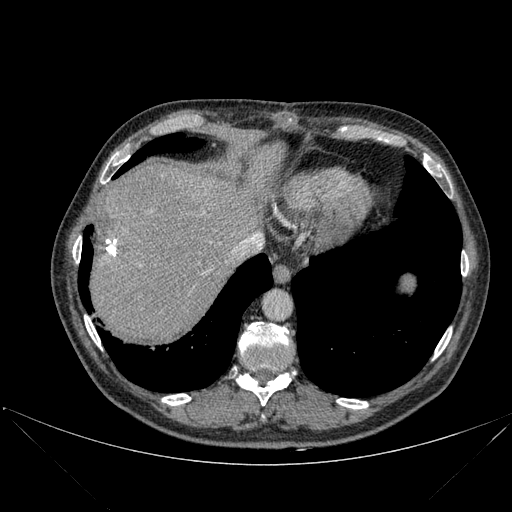 Abdomen. CT slice. bone: (236, 373, 290, 405), (101, 153, 128, 183), (461, 254, 468, 275), (84, 315, 101, 349), (72, 236, 81, 263), (162, 394, 190, 405), (239, 322, 288, 369), (424, 161, 441, 176), (337, 398, 368, 408), (433, 329, 451, 359) | liver: (90, 165, 272, 344), (248, 144, 283, 181) | lung: (78, 225, 92, 310), (113, 133, 203, 178), (292, 155, 461, 397), (98, 254, 272, 392)